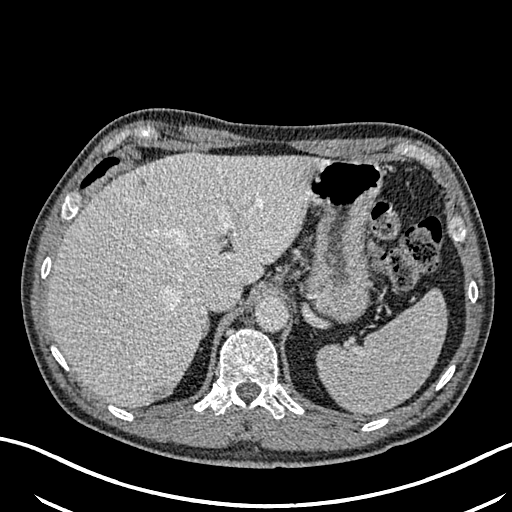
CT image
3 liver lesion regions appear at l=116, t=279, r=126, b=294; l=151, t=384, r=172, b=401; l=133, t=178, r=146, b=190. The liver is located at l=48, t=153, r=328, b=408.